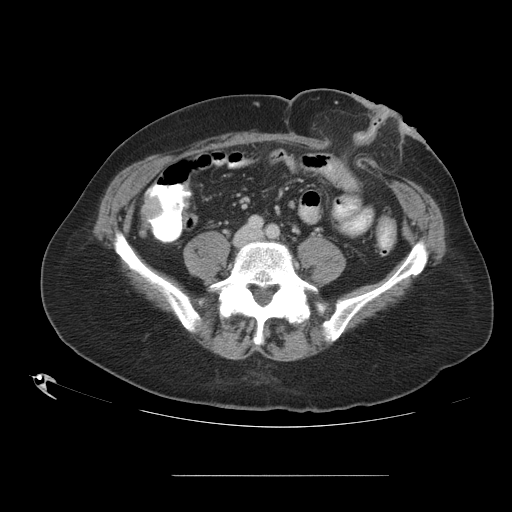
CT.
Colon tumor = x1=141 y1=196 x2=161 y2=219.